Abdomen | Slice 58 of 97 | CT image | 512x512 px 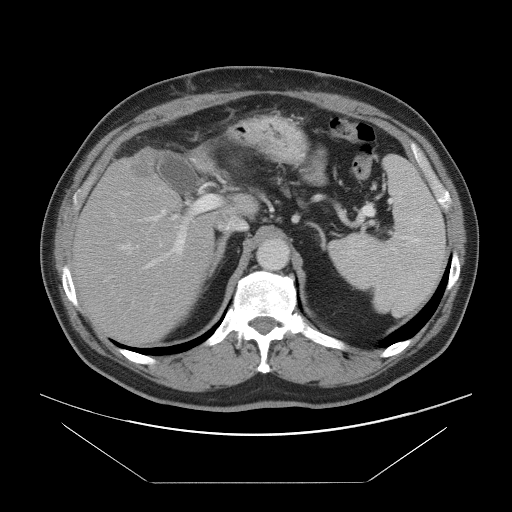 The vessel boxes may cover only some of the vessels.
Liver tumor: [x1=130, y1=153, x2=153, y2=178].
Hepatic vessel: [x1=148, y1=210, x2=165, y2=220], [x1=148, y1=258, x2=160, y2=265], [x1=172, y1=215, x2=176, y2=218], [x1=121, y1=249, x2=125, y2=249], [x1=125, y1=192, x2=128, y2=194], [x1=172, y1=228, x2=183, y2=251].